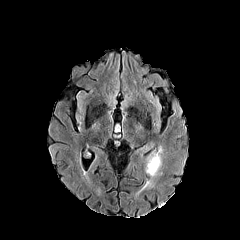
FLAIR MR image.
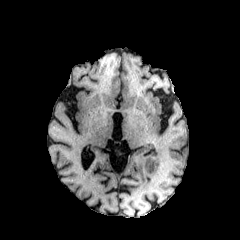
T1-weighted MRI.
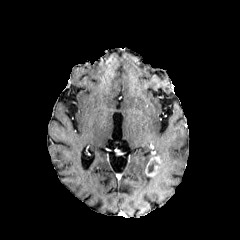
Post-contrast T1-weighted MRI of the same slice.
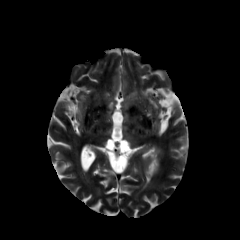
T2-weighted MR.
Image size 240x240
The edema appears at rect(146, 150, 160, 161). The enhancing tumor is located at rect(144, 155, 160, 177).